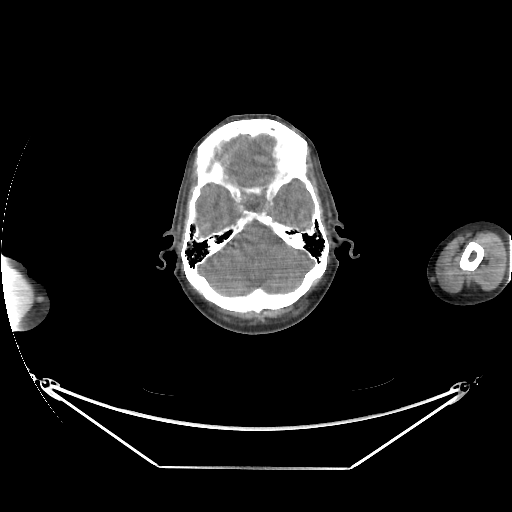

Head. CT slice. The brain lies within bbox(192, 133, 315, 296).